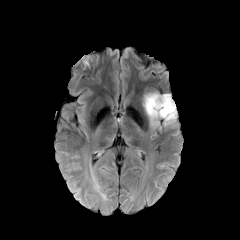
FLAIR magnetic resonance.
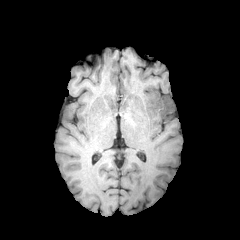
T1-weighted MR.
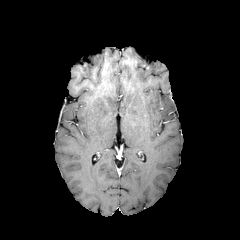
Same slice, post-contrast T1-weighted MR.
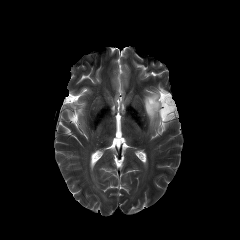
Same slice, T2-weighted magnetic resonance.
Non-enhancing tumor core: region(155, 95, 173, 118).
Edema: region(143, 91, 177, 130).